Slice 191 of 252; Chest; Computed tomography

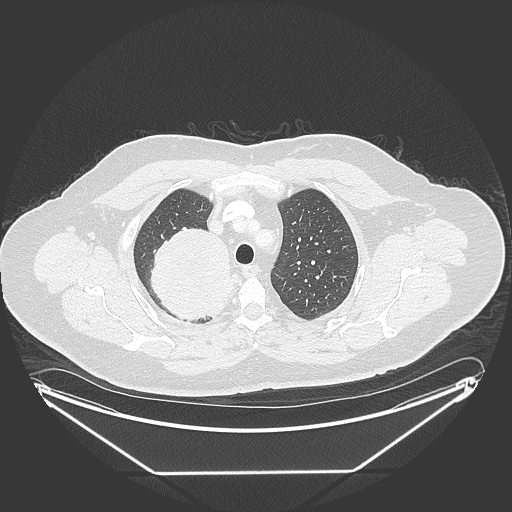

The lung tumor is at left=148, top=226, right=231, bottom=323.